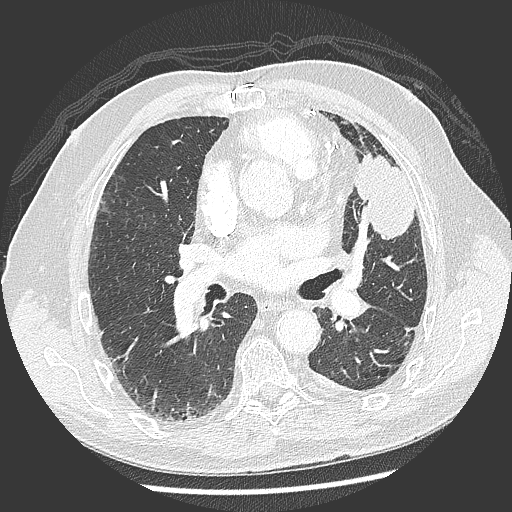

CT

Lung tumor — l=354, t=153, r=416, b=239.